Field of view 344x344 mm, CT slice

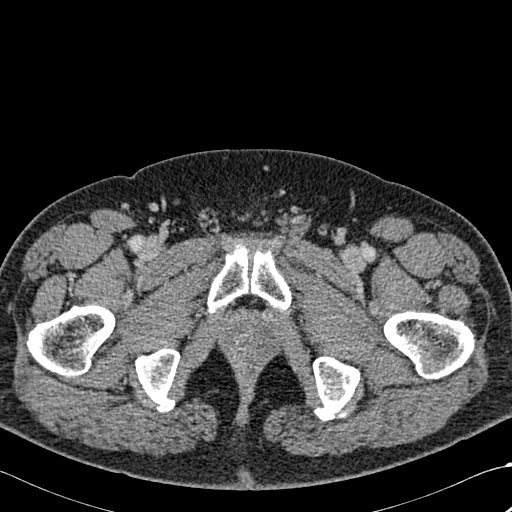 - bone: (left=27, top=304, right=114, bottom=375), (left=135, top=348, right=179, bottom=411), (left=207, top=244, right=291, bottom=312), (left=384, top=311, right=473, bottom=378), (left=313, top=356, right=359, bottom=420)